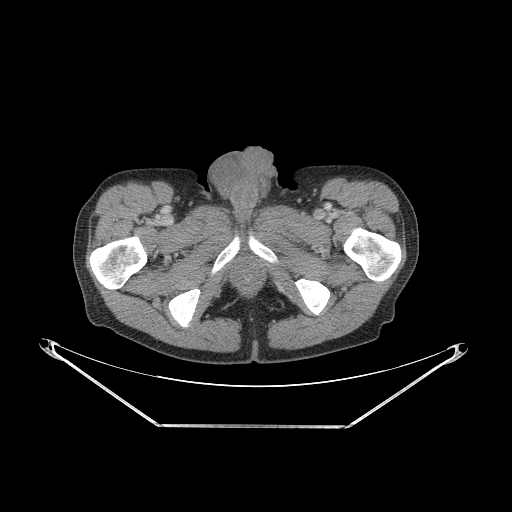 CT image. bone: (169, 289, 199, 326), (212, 237, 239, 273), (295, 279, 329, 314), (344, 228, 400, 281), (249, 236, 276, 262), (90, 237, 146, 288)